Brain, Image size 240x240
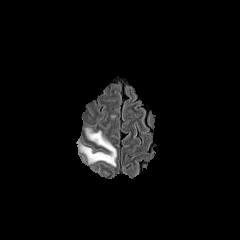
FLAIR magnetic resonance.
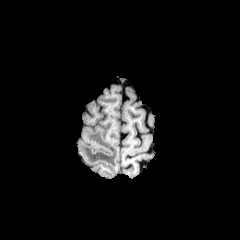
T1-weighted magnetic resonance.
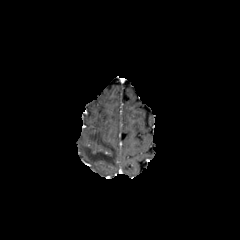
Post-contrast T1-weighted magnetic resonance.
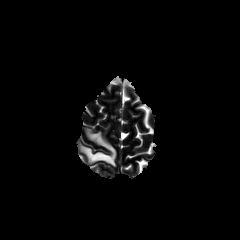
T2-weighted MR.
The edema lies within (80, 129, 116, 166).